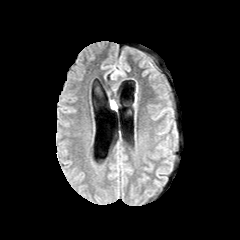
FLAIR MR.
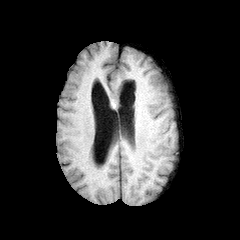
T1-weighted MR of the same slice.
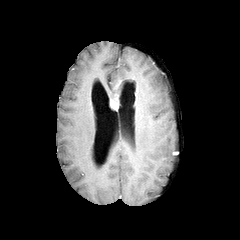
Post-contrast T1-weighted magnetic resonance of the same slice.
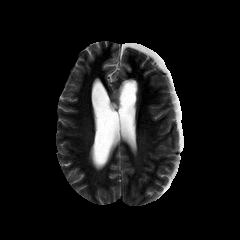
T2-weighted MR.
Enhancing tumor — [110,100,117,109].